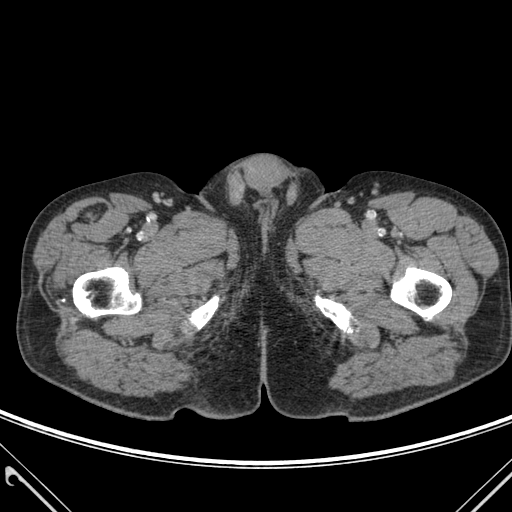
CT image

4 bone regions are bounded by x1=185, y1=296, x2=218, y2=329; x1=73, y1=267, x2=140, y2=317; x1=315, y1=296, x2=353, y2=332; x1=391, y1=267, x2=451, y2=319.